512x512 px. Computed tomography.

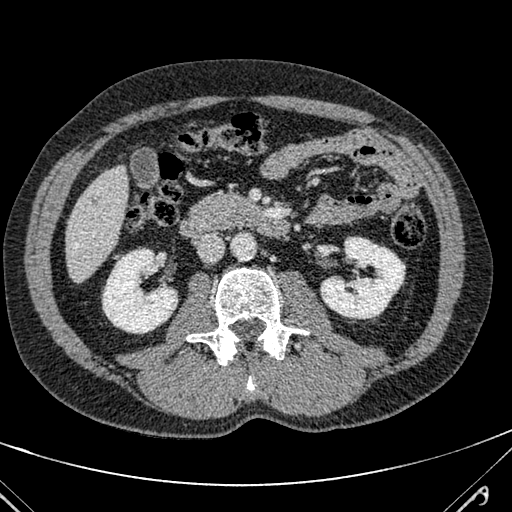

The liver is at (x1=66, y1=165, x2=127, y2=281).